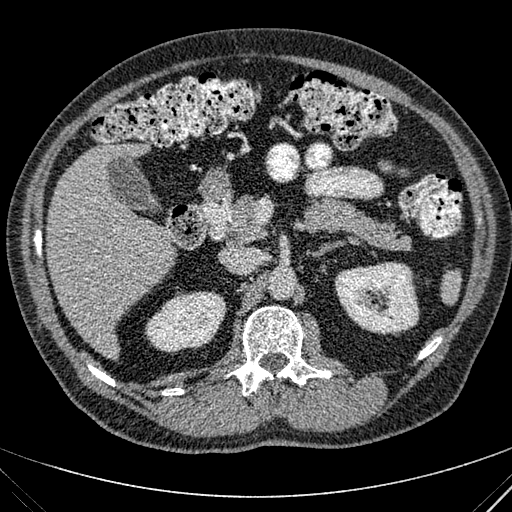
Abdomen, CT scan slice
<segmentation>
  <liver>box=[46, 143, 175, 359]</liver>
  <kidney>box=[146, 292, 225, 351]; box=[335, 262, 418, 334]</kidney>
</segmentation>